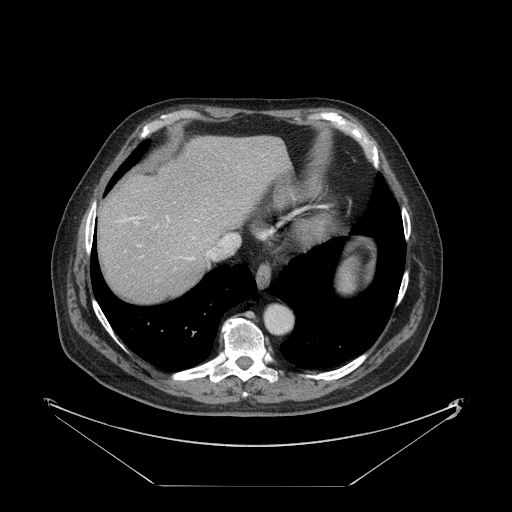

Abdomen. CT. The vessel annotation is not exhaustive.
{"hepatic_vessel": ["x1=136, y1=244, x2=139, y2=246"]}